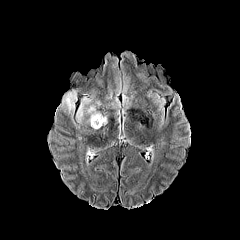
FLAIR MR.
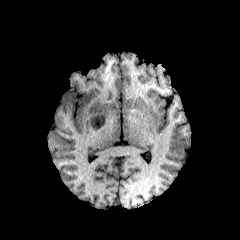
T1-weighted magnetic resonance.
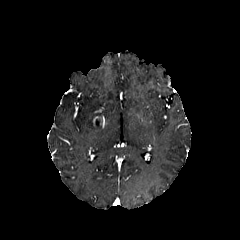
Same slice, post-contrast T1-weighted MRI.
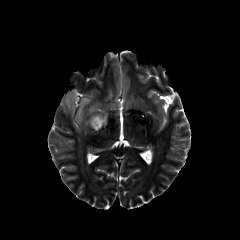
T2-weighted magnetic resonance.
Brain
Enhancing tumor — box=[93, 117, 107, 128].
Non-enhancing tumor core — box=[94, 118, 102, 127].
Edema — box=[56, 92, 76, 122]; box=[75, 95, 101, 131]; box=[106, 90, 120, 109].